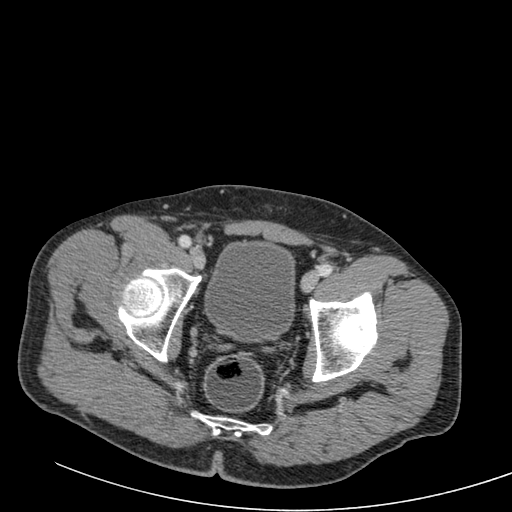
CT scan slice | Pelvis
Urinary bladder = [205,241,294,342].